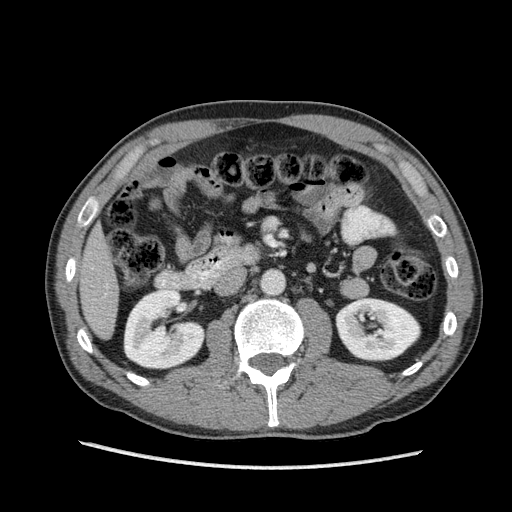

512x512 px. CT scan slice. {
  "liver": [
    "l=75, t=223, r=118, b=339"
  ],
  "kidney": [
    "l=125, t=290, r=203, b=367",
    "l=337, t=299, r=418, b=359"
  ]
}